CT slice; 512x512 px
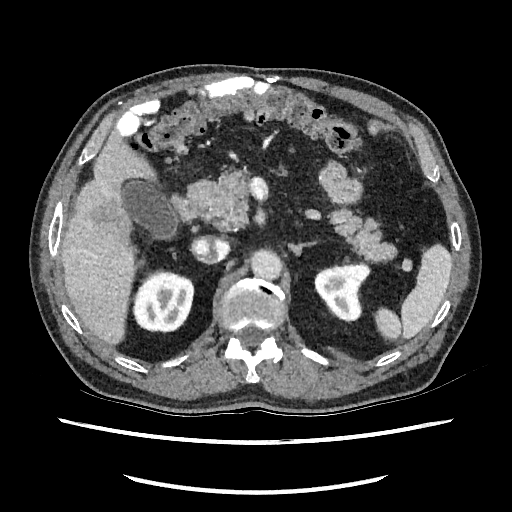
Segmented structures:
- kidney: bbox(315, 262, 369, 321); bbox(133, 271, 193, 332)
- liver: bbox(63, 134, 151, 344)
- liver lesion: bbox(94, 203, 129, 235)